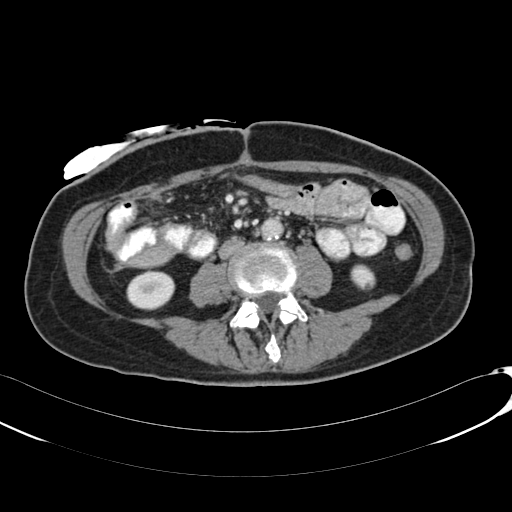

Abdomen; CT
Kidney = l=128, t=272, r=173, b=308; l=353, t=267, r=372, b=285.